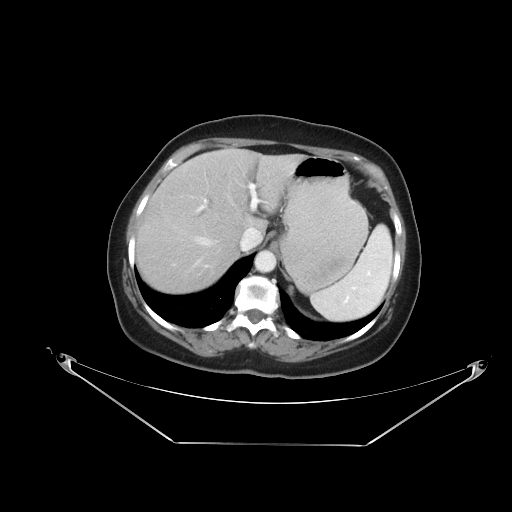

CT image | Abdomen

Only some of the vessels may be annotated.
9 hepatic vessel regions are bounded by x1=194 y1=237 x2=212 y2=245, x1=195 y1=259 x2=201 y2=264, x1=203 y1=265 x2=210 y2=267, x1=227 y1=191 x2=235 y2=205, x1=240 y1=228 x2=259 y2=249, x1=196 y1=199 x2=207 y2=212, x1=249 y1=183 x2=268 y2=209, x1=215 y1=240 x2=217 y2=242, x1=250 y1=219 x2=251 y2=222.